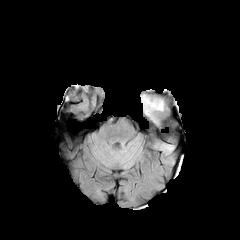
FLAIR MR image.
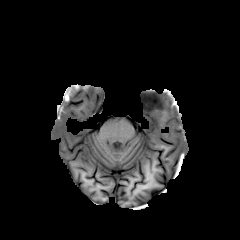
T1-weighted MR.
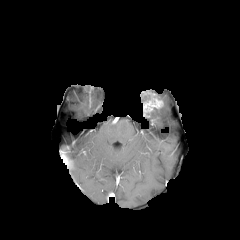
Post-contrast T1-weighted MR.
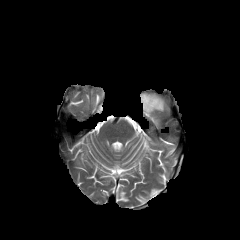
T2-weighted magnetic resonance of the same slice.
240x240 px
enhancing tumor: <box>141,93,163,116</box>